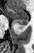 34x53 px | MRI slice | Medial temporal lobe
<segmentation>
  <anterior_hippocampus><box>7,9,28,23</box></anterior_hippocampus>
  <posterior_hippocampus><box>20,24,27,27</box></posterior_hippocampus>
</segmentation>